Slice 15 of 20 | 320x320
T2-weighted MR.
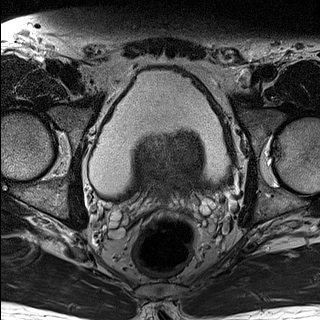
ADC MRI.
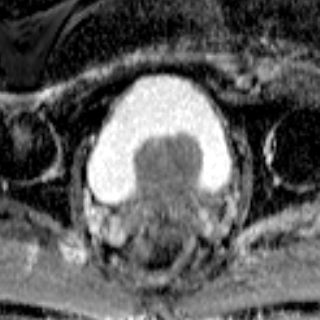
The prostate transition zone is at box=[137, 130, 202, 180].